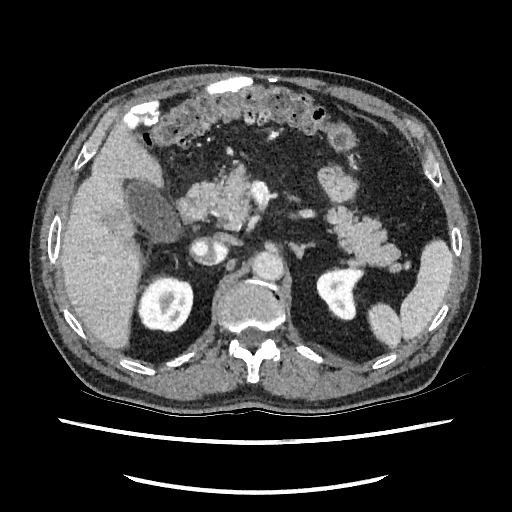 CT scan slice; Abdomen

Kidney = <bbox>316, 268, 363, 319</bbox>, <bbox>138, 276, 192, 331</bbox>.
Liver = <bbox>63, 123, 161, 347</bbox>.
Liver lesion = <bbox>101, 210, 123, 230</bbox>, <bbox>126, 237, 139, 256</bbox>.